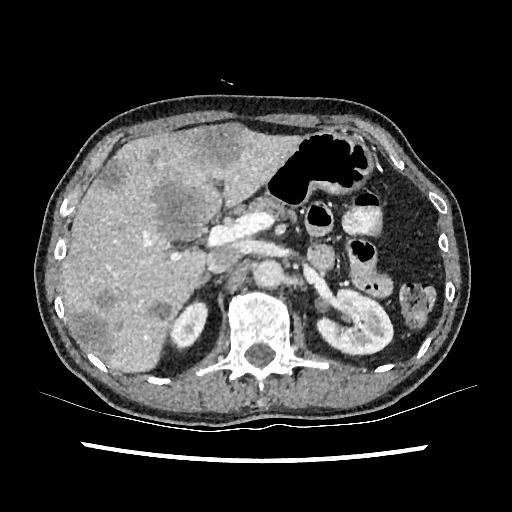 CT slice, Liver
liver: [x1=63, y1=131, x2=300, y2=371] | kidney: [x1=171, y1=303, x2=206, y2=346], [x1=318, y1=287, x2=394, y2=358] | focal liver lesion: [x1=183, y1=125, x2=248, y2=167], [x1=148, y1=301, x2=171, y2=320], [x1=153, y1=181, x2=202, y2=241], [x1=71, y1=312, x2=113, y2=355], [x1=146, y1=149, x2=160, y2=166], [x1=95, y1=290, x2=117, y2=309], [x1=95, y1=158, x2=128, y2=188]